MRI. Medial temporal lobe. Image size 34x53.

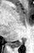
Posterior hippocampus = <bbox>12, 40, 22, 46</bbox>.